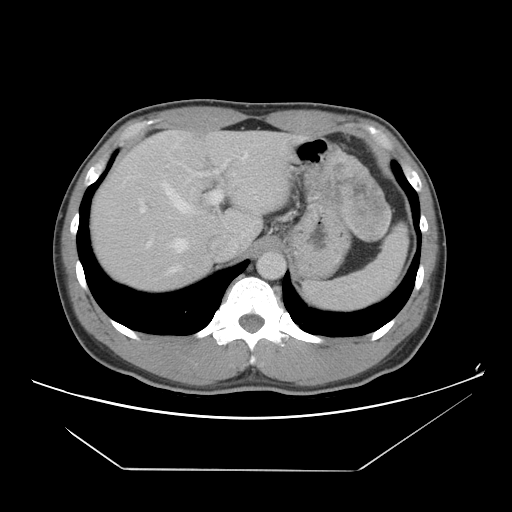 CT scan slice, 512x512 px
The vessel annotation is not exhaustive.
Hepatic vessel — box=[252, 190, 254, 191]; box=[174, 238, 187, 252]; box=[140, 199, 145, 212]; box=[233, 173, 235, 175]; box=[216, 170, 217, 172]; box=[146, 240, 151, 247]; box=[209, 190, 222, 203]; box=[168, 264, 181, 272]; box=[240, 152, 247, 161]; box=[162, 182, 192, 215]; box=[194, 172, 202, 176].
Liver tumor — box=[330, 162, 389, 238].